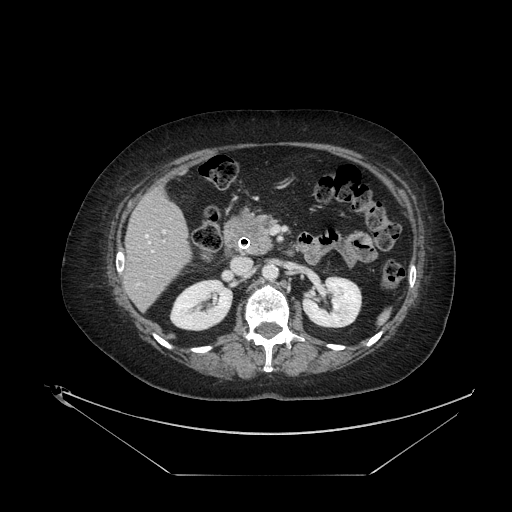 CT image
<segmentation>
  <pancreatic_tumor>232 217 268 237</pancreatic_tumor>
  <pancreas>227 211 277 256</pancreas>
</segmentation>